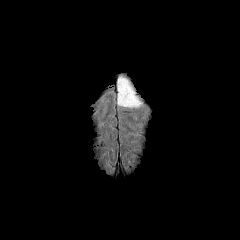
FLAIR MR image.
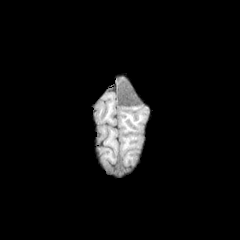
T1-weighted magnetic resonance of the same slice.
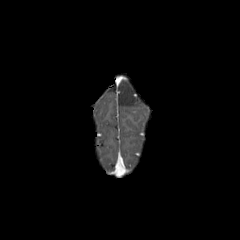
Post-contrast T1-weighted MR of the same slice.
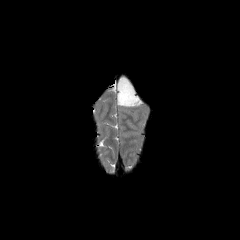
T2-weighted MRI of the same slice.
Edema: [x1=119, y1=80, x2=140, y2=107].